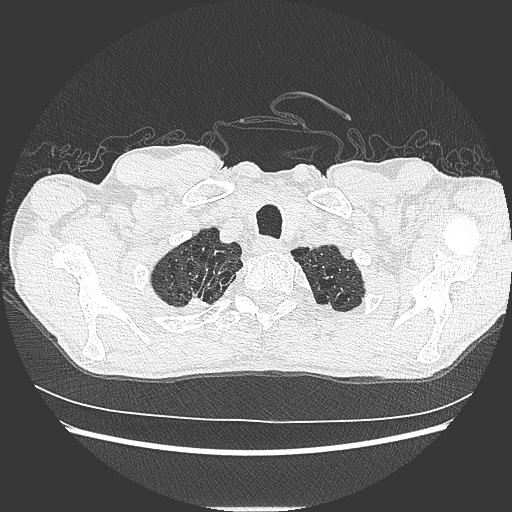
CT slice

Lung tumor: bounding box box(170, 287, 211, 311).